Image size 512x512, CT image, Image width 387 mm
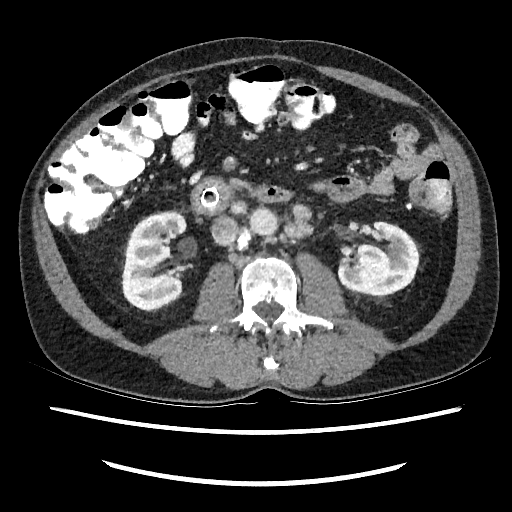

Kidney: region(338, 222, 417, 295); region(123, 213, 185, 309).